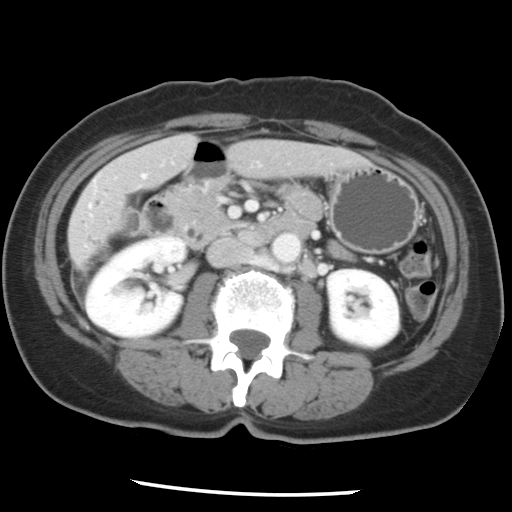 CT slice
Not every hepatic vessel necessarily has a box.
Hepatic vessel: bounding box x1=142, y1=174, x2=144, y2=176.